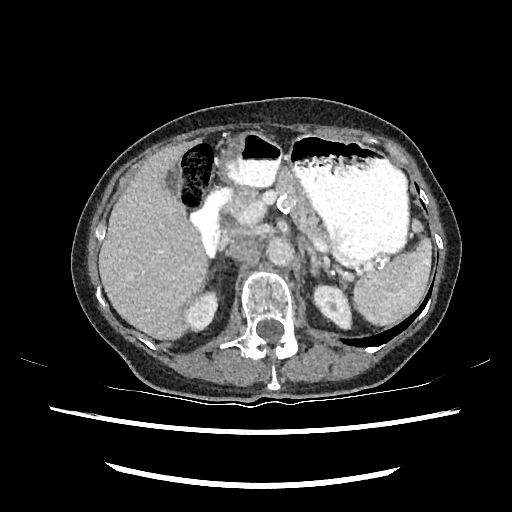

CT slice. Abdomen.
2 kidney regions are located at box(187, 295, 216, 328); box(315, 287, 349, 326). The liver appears at box(99, 140, 207, 339).